Slice 108 of 155
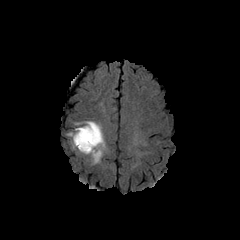
FLAIR MRI.
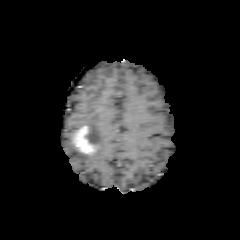
T1-weighted magnetic resonance.
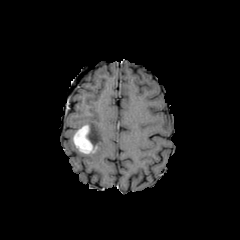
Post-contrast T1-weighted magnetic resonance of the same slice.
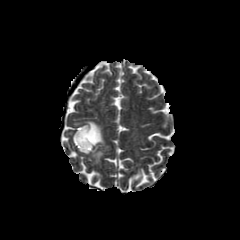
Same slice, T2-weighted MR image.
• enhancing tumor: 73:124:97:153
• non-enhancing tumor core: 87:127:95:146
• edema: 84:121:105:163